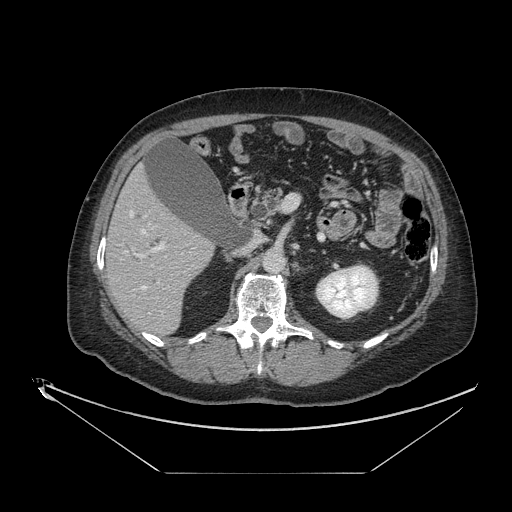 CT slice. pancreas:
  - (265, 187, 282, 213)